FLAIR magnetic resonance.
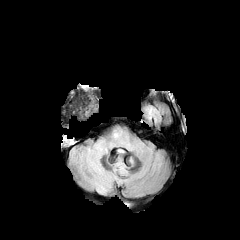
T1-weighted MR image.
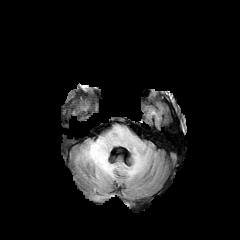
Post-contrast T1-weighted magnetic resonance.
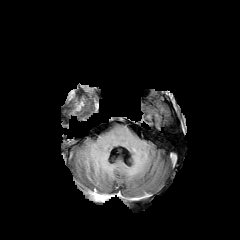
T2-weighted magnetic resonance.
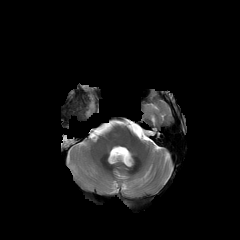
Brain
{
  "edema": [
    "l=96, t=182, r=107, b=191"
  ]
}